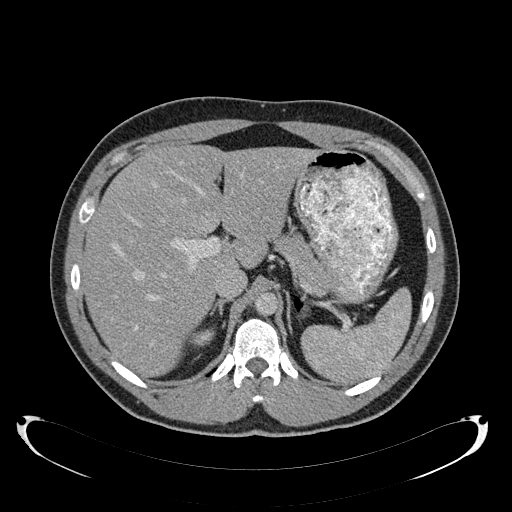 CT image
{"liver": ["rect(84, 145, 320, 376)"], "kidney": ["rect(195, 331, 211, 344)"]}